MR image | Hippocampus | Slice 18/35 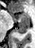

* anterior hippocampus: rect(14, 12, 29, 22)
* posterior hippocampus: rect(14, 23, 30, 33)